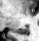
MRI slice | 39x41 px | Medial temporal lobe
posterior_hippocampus:
  - (16, 27, 28, 34)